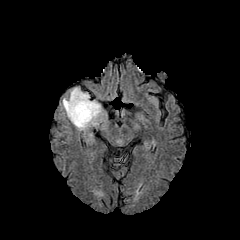
FLAIR MR image.
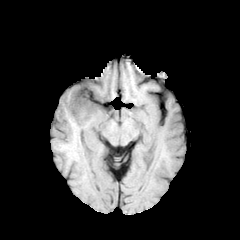
T1-weighted MR image of the same slice.
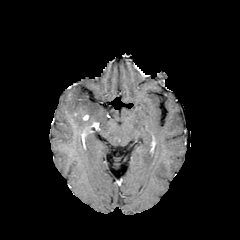
Post-contrast T1-weighted MRI.
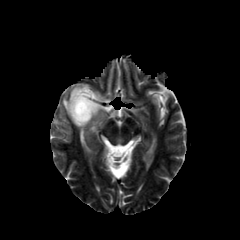
T2-weighted MR of the same slice.
{
  "edema": [
    "<box>59,87,101,130</box>"
  ]
}